Medial temporal lobe; Slice index 19; MR

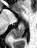

Segmented structures:
* posterior hippocampus: 12:23:24:38